Brain
FLAIR MR image.
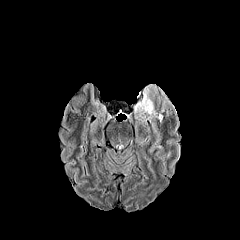
T1-weighted MRI.
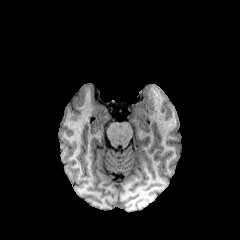
Post-contrast T1-weighted MR.
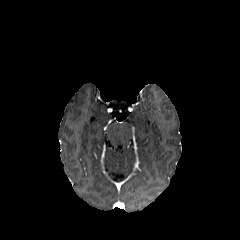
T2-weighted MR image.
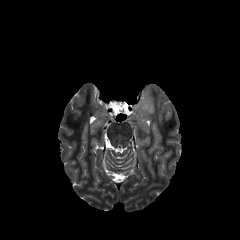
• edema: (128,84,155,132)